FLAIR MRI.
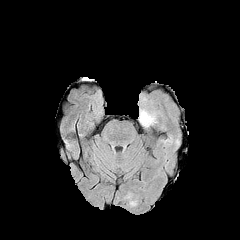
T1-weighted magnetic resonance.
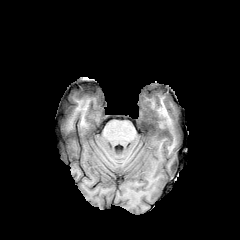
Post-contrast T1-weighted MR image.
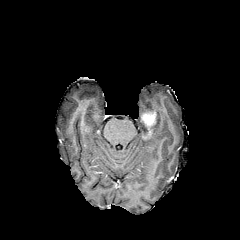
T2-weighted MRI.
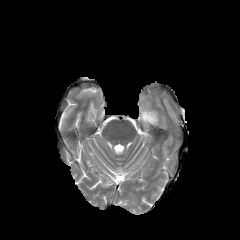
Brain.
The enhancing tumor is located at (141, 112, 155, 125). The edema appears at (138, 108, 152, 127).